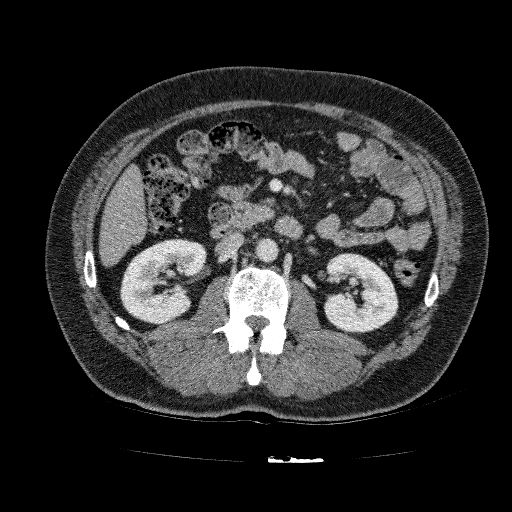

512x512 px, CT scan slice
The liver is bounded by (100,165,146,265). 2 kidney regions are bounded by (325,254,397,331), (121,239,205,323).